CT image.
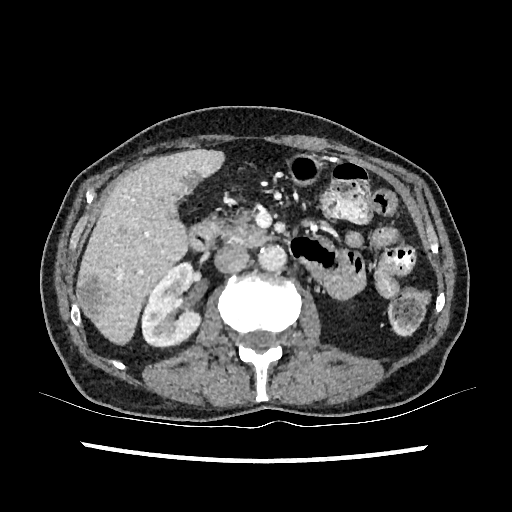

The liver is bounded by rect(79, 150, 223, 343). The kidney is bounded by rect(142, 263, 199, 345). 3 hepatic lesion regions are bounded by rect(179, 170, 203, 188); rect(167, 213, 175, 219); rect(77, 278, 102, 316).